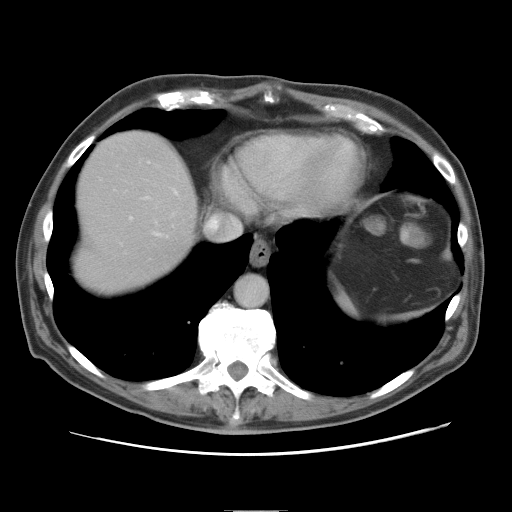 CT slice | 512x512 px | Abdomen
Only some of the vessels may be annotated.
4 hepatic vessel regions are bounded by {"x1": 145, "y1": 197, "x2": 148, "y2": 199}, {"x1": 155, "y1": 233, "x2": 160, "y2": 235}, {"x1": 130, "y1": 217, "x2": 132, "y2": 219}, {"x1": 165, "y1": 236, "x2": 167, "y2": 237}.